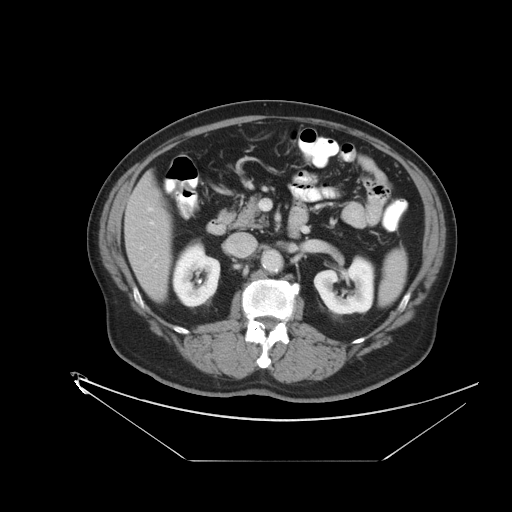 512x512 px | Abdomen | CT

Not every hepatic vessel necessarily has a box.
hepatic vessel: 150 222 153 223, 148 208 152 210, 141 247 142 248